Brain
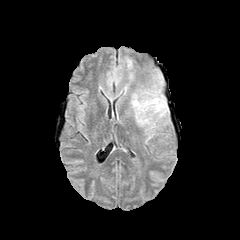
FLAIR MR.
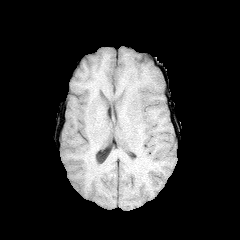
Same slice, T1-weighted MR image.
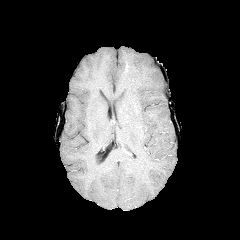
Same slice, post-contrast T1-weighted MR image.
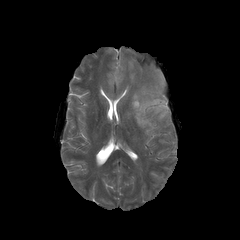
T2-weighted MR image of the same slice.
<segmentation>
  <edema>box(131, 86, 168, 129)</edema>
</segmentation>